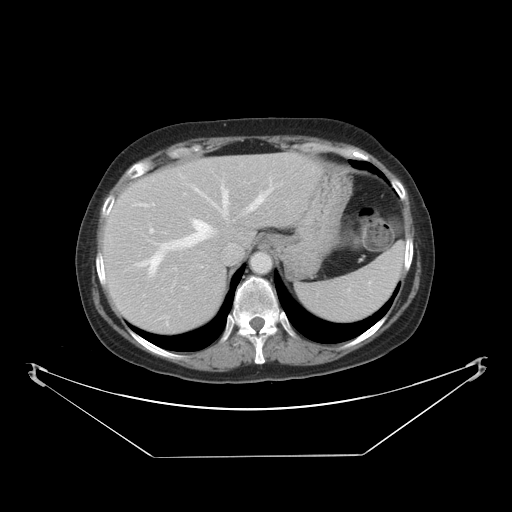 Image size 512x512. CT slice. Abdomen. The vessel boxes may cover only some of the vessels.
hepatic_vessel:
  - (left=194, top=187, right=207, bottom=197)
  - (left=139, top=203, right=145, bottom=205)
  - (left=138, top=219, right=211, bottom=272)
  - (left=210, top=185, right=228, bottom=214)
  - (left=149, top=229, right=152, bottom=233)
  - (left=248, top=188, right=271, bottom=210)